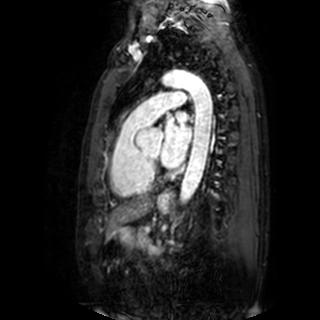

Cardiac | 320x320 | MRI
Segmented structures:
- left atrium: box(160, 111, 191, 168)